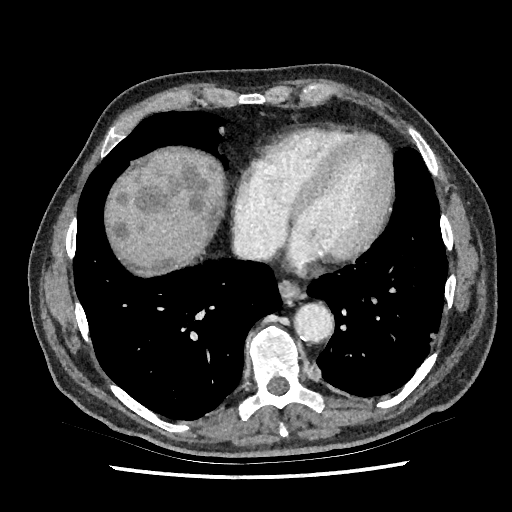

Image size 512x512; Computed tomography
Hepatic lesion at (125,257,176,274), (134,161,220,232), (127,155,151,174), (113,222,128,240), (116,191,127,204), (206,162,216,171).
Liver at (108,148,224,269).